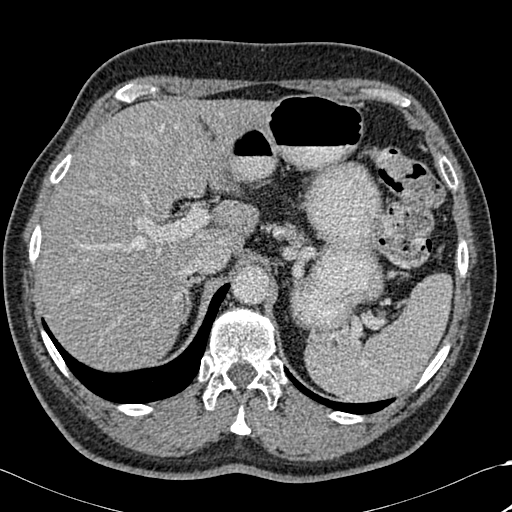 Computed tomography
Bone = 51 161 67 183, 329 412 361 423, 119 404 151 415, 446 168 457 188, 29 226 41 261, 457 241 468 274, 231 407 249 434, 199 309 286 407, 42 332 66 374, 417 345 448 387.
Lung = 284 367 394 414, 42 283 229 403.
Liver = 223 201 257 241, 39 100 269 370.